FLAIR magnetic resonance.
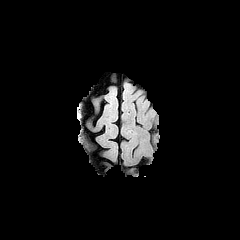
T1-weighted MR.
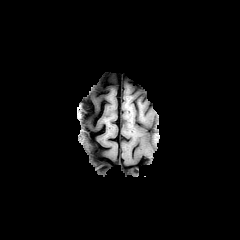
Post-contrast T1-weighted MR.
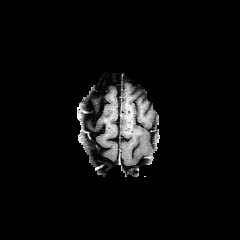
T2-weighted MR.
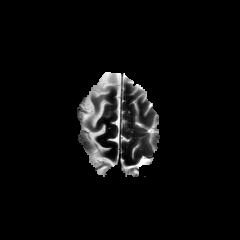
Head
<segmentation>
  <edema>box(130, 112, 143, 121)</edema>
</segmentation>